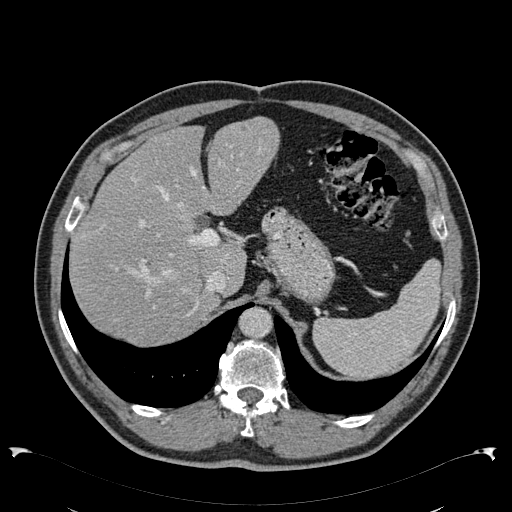

Liver. 512x512. CT. {"liver": ["72, 118, 279, 342"]}